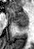 MRI. 34x49 px. Medial temporal lobe. Anterior hippocampus — rect(8, 7, 27, 23).
Posterior hippocampus — rect(13, 24, 27, 30).